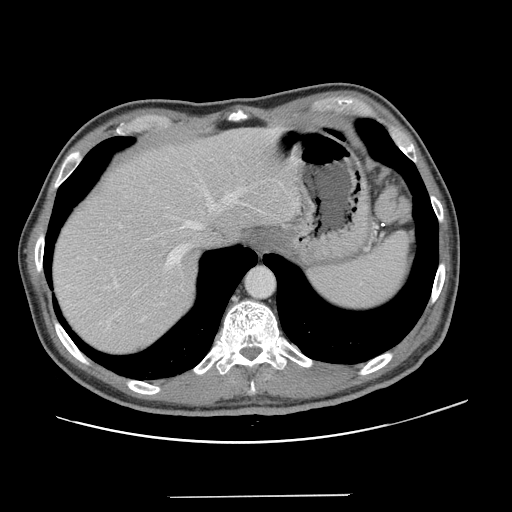
Liver, CT

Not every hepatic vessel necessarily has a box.
4 hepatic vessel regions are located at <box>184,221,201,228</box>, <box>119,224,121,226</box>, <box>167,245,186,266</box>, <box>115,279,117,287</box>.